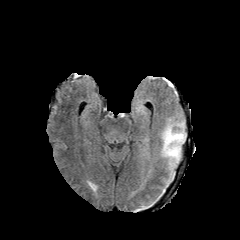
FLAIR MR.
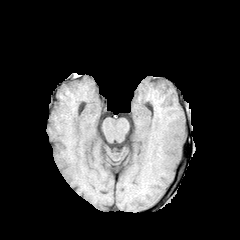
T1-weighted magnetic resonance of the same slice.
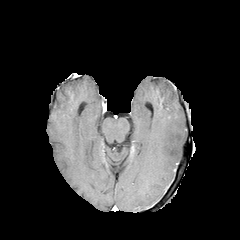
Same slice, post-contrast T1-weighted MR image.
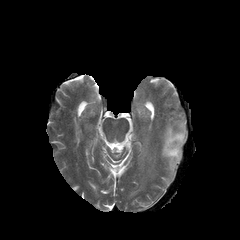
T2-weighted MR image of the same slice.
Edema: l=163, t=127, r=185, b=170.